CT scan slice
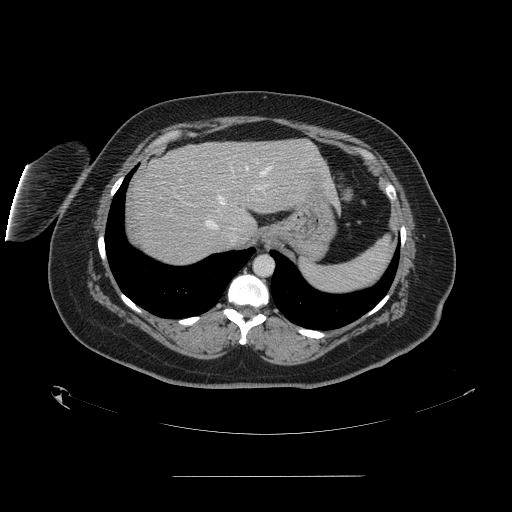

{"spleen": ["299, 235, 392, 293"]}